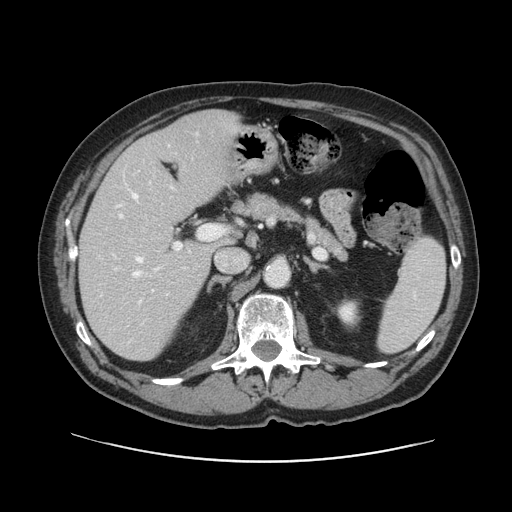

CT slice. Abdomen.

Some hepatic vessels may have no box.
8 hepatic vessel regions appear at bbox(138, 300, 140, 303); bbox(116, 204, 120, 206); bbox(119, 214, 122, 217); bbox(114, 268, 116, 269); bbox(133, 271, 139, 276); bbox(133, 194, 137, 198); bbox(155, 268, 158, 270); bbox(136, 257, 142, 261).